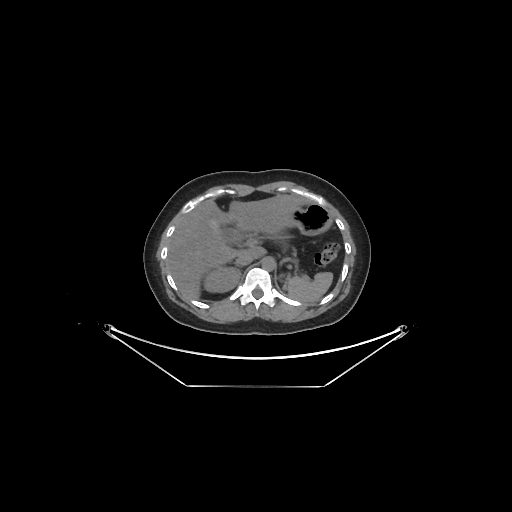
Computed tomography

The liver is at x1=163, y1=194, x2=309, y2=297. The kidney is at x1=205, y1=267, x2=240, y2=291.